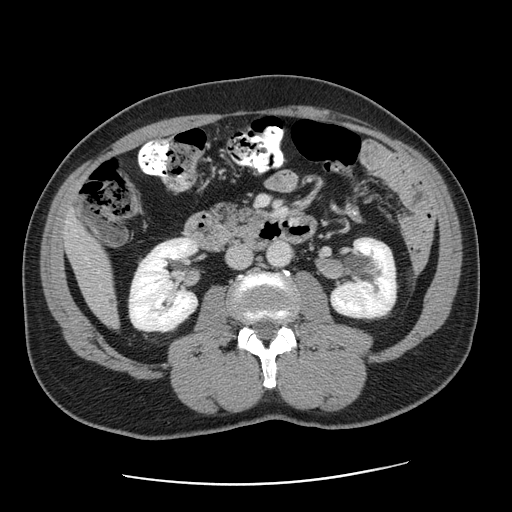

CT scan slice
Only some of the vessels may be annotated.
Liver tumor at x1=107 y1=297 x2=116 y2=307.